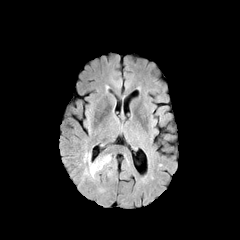
FLAIR MR image.
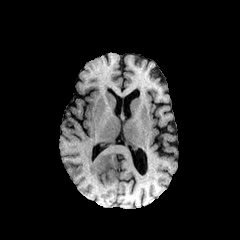
T1-weighted magnetic resonance of the same slice.
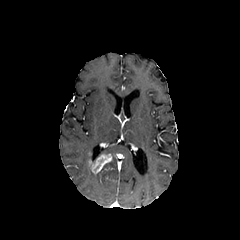
Post-contrast T1-weighted MR of the same slice.
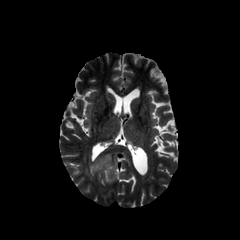
Same slice, T2-weighted MRI.
Head. Image size 240x240.
Segmented structures:
• edema: rect(82, 151, 90, 163); rect(83, 167, 95, 181)
• enhancing tumor: rect(88, 153, 112, 173)